Computed tomography | Liver 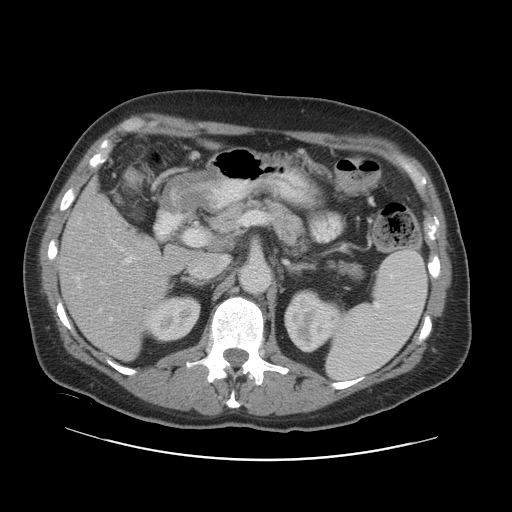
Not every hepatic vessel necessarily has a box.
hepatic_vessel:
  - box=[111, 240, 124, 251]
  - box=[118, 229, 119, 230]
  - box=[122, 256, 136, 263]